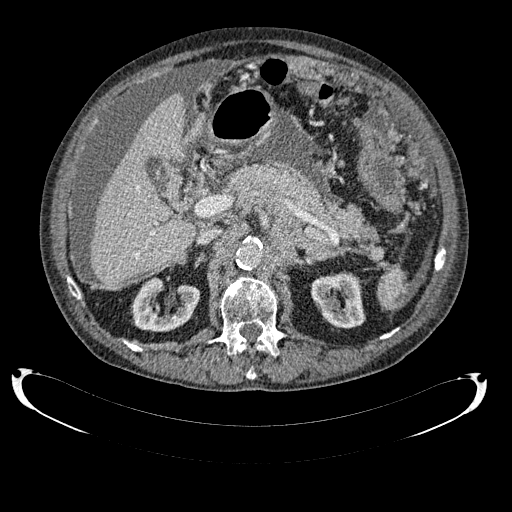
Abdomen, CT scan slice
<segmentation>
  <liver>l=91, t=93, r=194, b=287</liver>
  <kidney>l=311, t=274, r=364, b=327; l=132, t=278, r=199, b=331</kidney>
</segmentation>